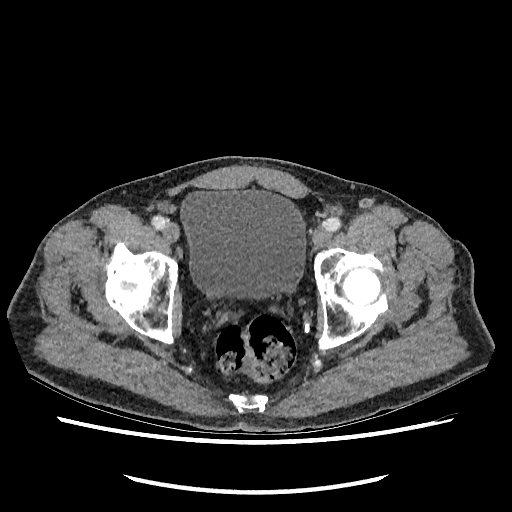 CT image. Pelvis.
* urinary bladder: l=180, t=189, r=306, b=298